CT image; Image size 512x512
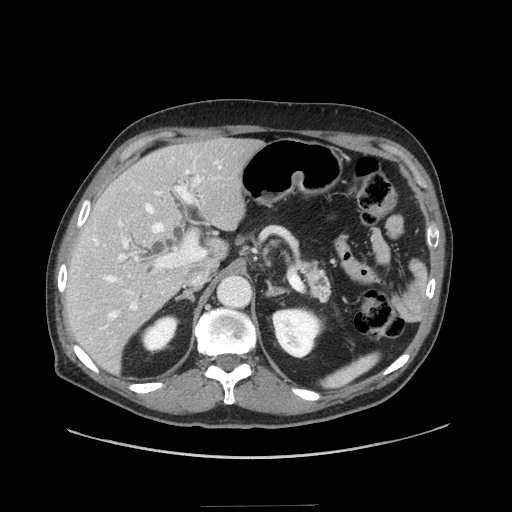

Pancreas at {"x1": 301, "y1": 261, "x2": 329, "y2": 300}.